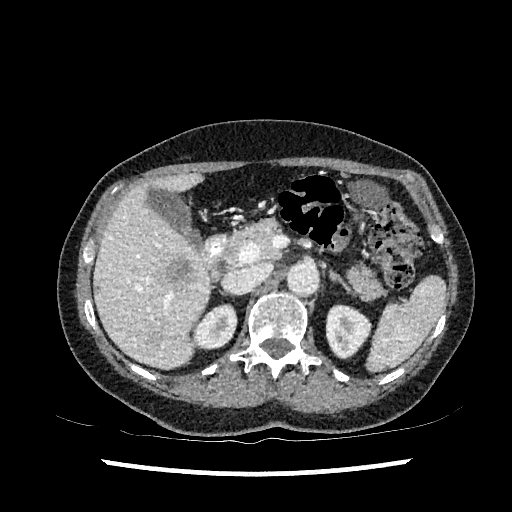
Abdomen | CT

2 kidney regions are located at bbox(326, 306, 369, 357); bbox(195, 306, 236, 347). 2 focal liver lesion regions appear at bbox(165, 258, 192, 287); bbox(150, 329, 163, 346). The liver is at bbox(94, 172, 210, 368).